Prostate | 320x320 px
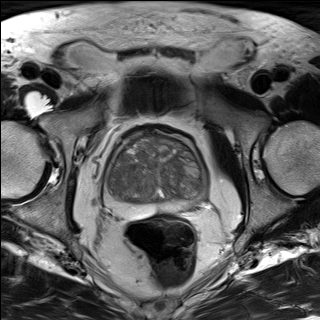
T2-weighted MRI.
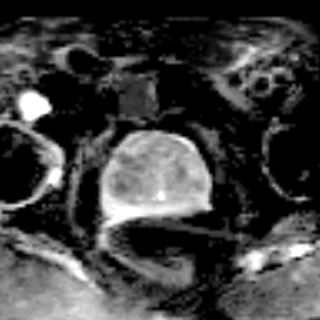
ADC magnetic resonance of the same slice.
The prostate transition zone appears at rect(106, 133, 202, 203). The prostate peripheral zone is at rect(105, 155, 207, 218).